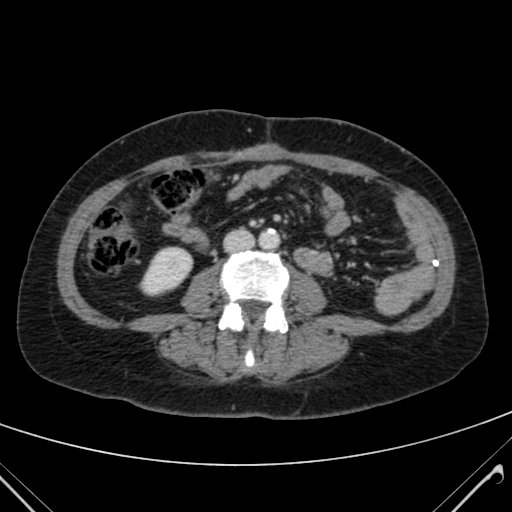 Computed tomography.
Kidney = [144,248,190,292].